Image width 320 mm | CT image | Lower abdomen 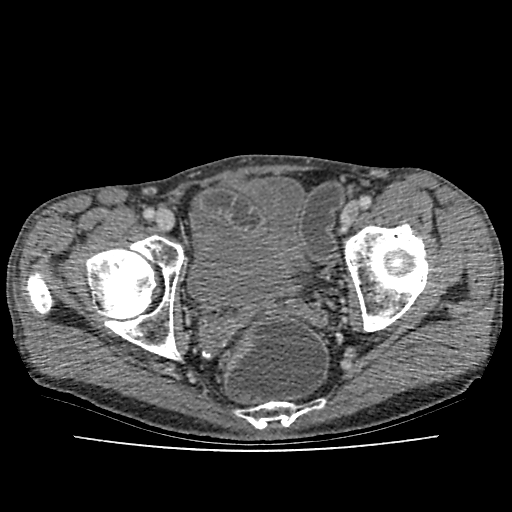

Annotated regions:
• urinary bladder: (left=187, top=176, right=305, bottom=308)